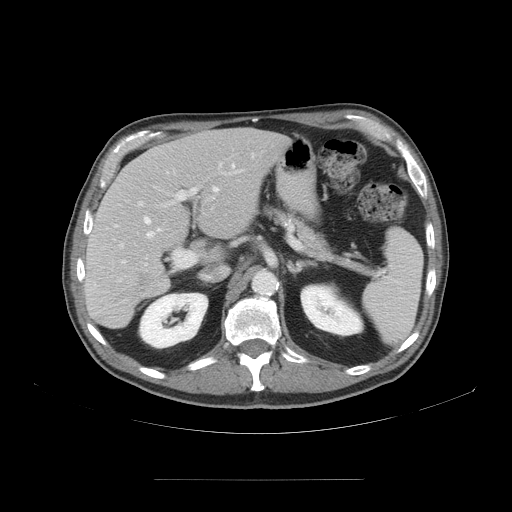 Computed tomography.

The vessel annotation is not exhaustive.
12 hepatic vessel regions are bounded by 219, 162, 221, 167; 212, 186, 219, 192; 228, 163, 239, 173; 144, 263, 146, 265; 173, 250, 196, 266; 146, 227, 161, 238; 123, 261, 124, 262; 120, 244, 122, 246; 114, 224, 118, 227; 143, 216, 151, 224; 138, 201, 142, 205; 162, 187, 197, 206.